CT scan slice. Liver. 512x512.

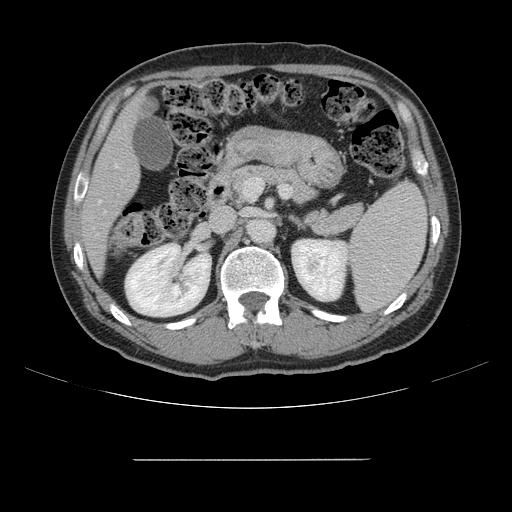

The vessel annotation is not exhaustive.
hepatic vessel: 99,200,100,203